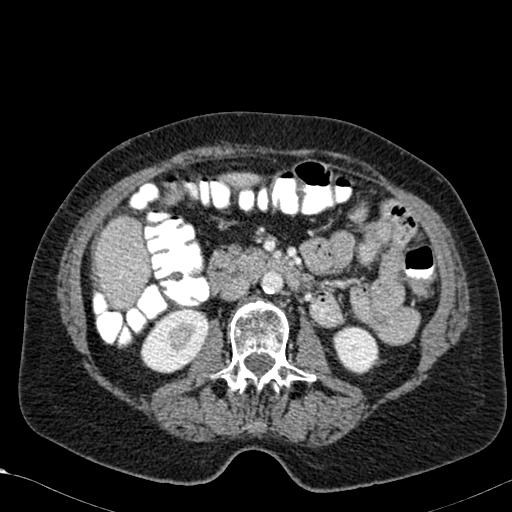

CT
Annotated regions:
• kidney: [x1=141, y1=301, x2=209, y2=372], [x1=334, y1=327, x2=377, y2=372]
• liver: [x1=95, y1=217, x2=149, y2=308], [x1=223, y1=173, x2=258, y2=185], [x1=168, y1=191, x2=181, y2=203]